Field of view 240 mm wide, 1.00 mm slice spacing
FLAIR MRI.
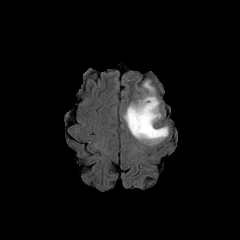
T1-weighted MR.
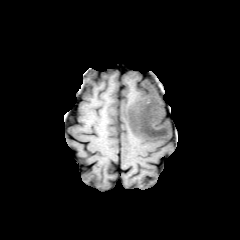
Post-contrast T1-weighted magnetic resonance.
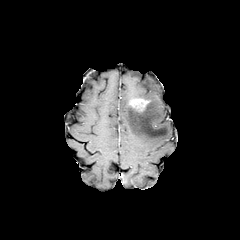
T2-weighted MR image.
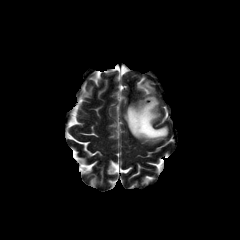
{
  "edema": [
    "124,81,168,142"
  ],
  "enhancing_tumor": [
    "129,99,148,111"
  ]
}